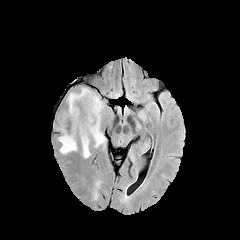
FLAIR MR image.
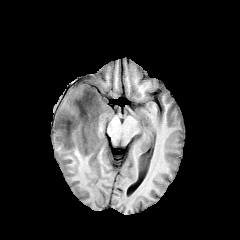
T1-weighted MRI.
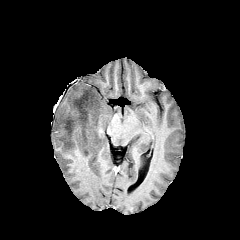
Same slice, post-contrast T1-weighted MR image.
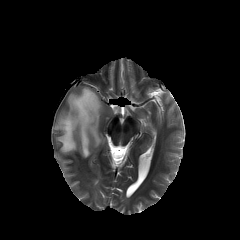
T2-weighted MRI of the same slice.
The non-enhancing tumor core is at 65 90 98 139. The edema is bounded by 56 87 107 158.